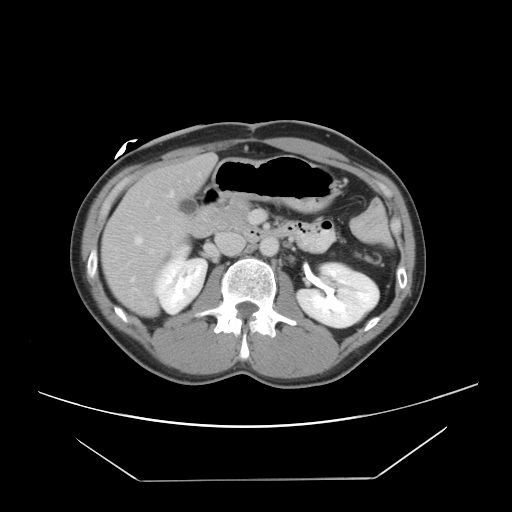

Liver, CT slice
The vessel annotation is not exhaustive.
Top 15 of 16 hepatic vessel regions: bounding box 131:277:134:282, 172:241:175:246, 158:250:160:251, 116:247:117:249, 145:200:149:206, 198:173:199:175, 168:190:173:197, 163:266:165:267, 135:235:142:245, 159:270:161:272, 131:288:139:294, 128:227:132:229, 155:216:159:220, 148:248:154:252, 153:286:156:294.